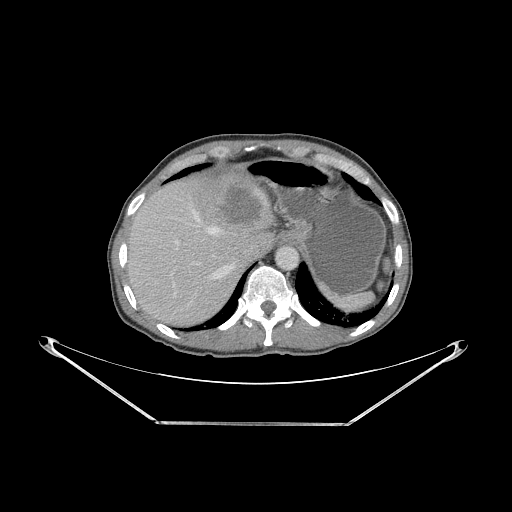

Abdomen; 512x512 px; CT scan slice

Liver at 128:163:272:327.
Bone at 157:324:178:338, 219:266:319:345, 124:285:135:308, 383:202:397:222, 128:194:144:214, 388:284:398:305, 350:321:374:335, 395:245:401:266, 119:244:126:266.
Lung at 345:176:375:201, 295:264:378:326, 178:165:205:177, 197:276:244:328.
Liver lesion at 222:188:261:224.